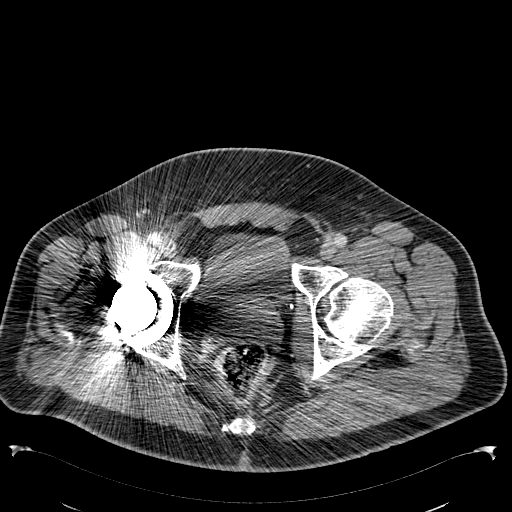 CT | Lower abdomen
The urinary bladder is at x1=195, y1=231, x2=292, y2=305.